FLAIR MRI.
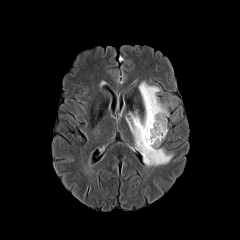
T1-weighted MRI.
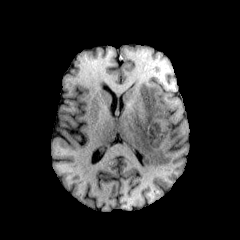
Post-contrast T1-weighted MRI.
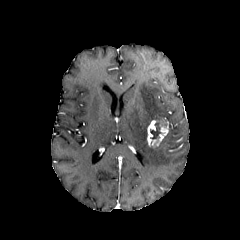
T2-weighted MRI.
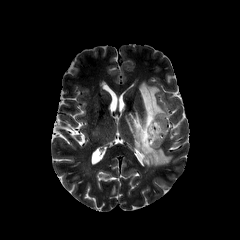
Brain
Edema = box(126, 81, 173, 167).
Non-enhancing tumor core = box(149, 122, 161, 139).
Enhancing tumor = box(147, 118, 168, 146).